Slice 92/155, Brain
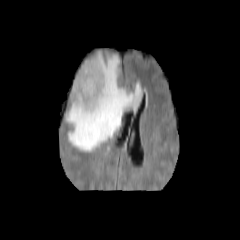
FLAIR MR image.
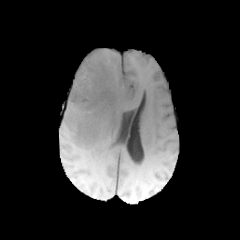
T1-weighted magnetic resonance of the same slice.
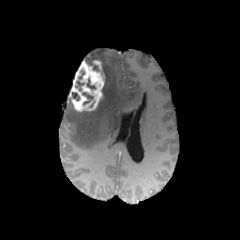
Same slice, post-contrast T1-weighted MR.
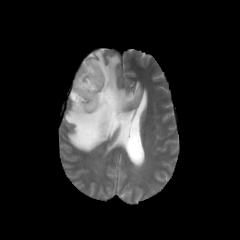
Same slice, T2-weighted MRI.
non-enhancing_tumor_core:
  - <box>82,92,93,104</box>
  - <box>100,78,106,101</box>
edema:
  - <box>65,50,142,151</box>
enhancing_tumor:
  - <box>68,59,105,111</box>